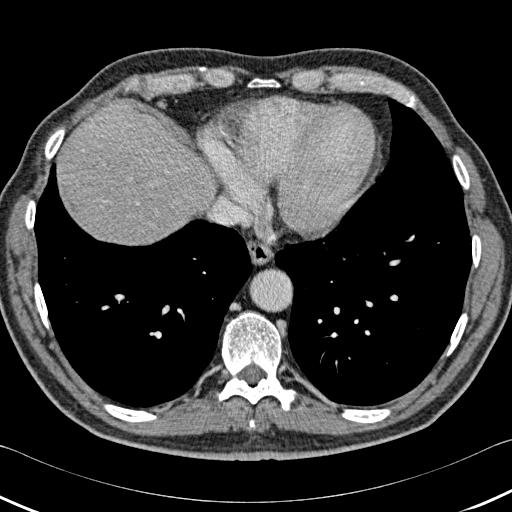 Computed tomography | Image size 512x512

The liver is at (66,108,209,244). 11 bone regions are located at (104,405,156,422), (34,283,48,328), (403,93,415,107), (25,201,35,228), (472,235,480,267), (447,313,467,355), (453,155,469,188), (342,409,389,422), (45,129,64,158), (248,78,279,87), (217,312,295,410). 2 lung regions are located at (274,97,472,405), (34,163,253,408).